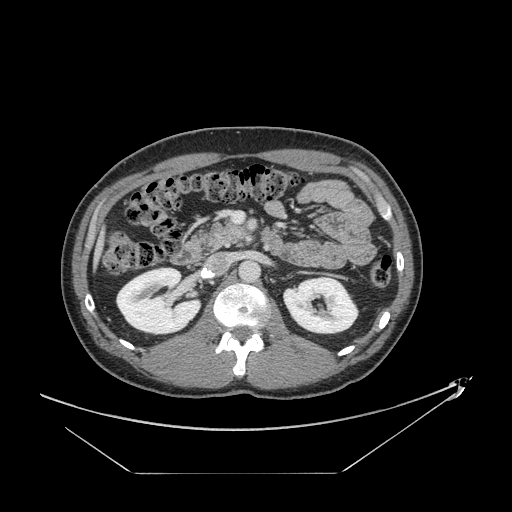

512x512 px; CT slice

pancreas:
  - [197,221,251,251]